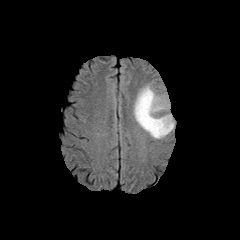
FLAIR MR image.
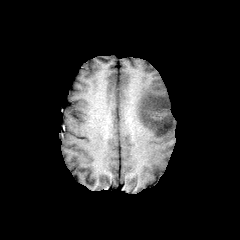
T1-weighted magnetic resonance.
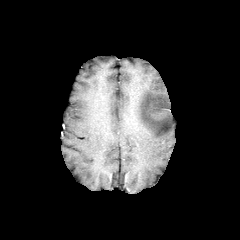
Post-contrast T1-weighted MR.
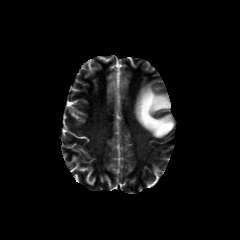
T2-weighted MR image.
Brain
Edema — (133,81,174,139).